Field of view 240 mm wide, 1.00 mm slice spacing | Slice 76 of 155 | Image size 240x240 | Head
FLAIR magnetic resonance.
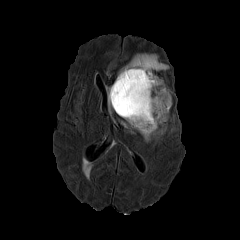
T1-weighted MR.
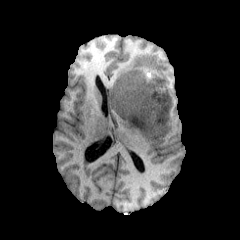
Post-contrast T1-weighted MR.
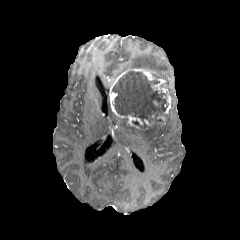
T2-weighted magnetic resonance.
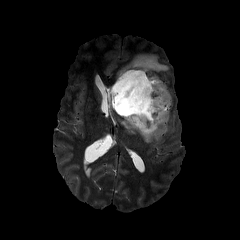
3 edema regions appear at region(117, 53, 169, 75); region(119, 114, 170, 143); region(105, 85, 112, 114). 3 enhancing tumor regions appear at region(133, 69, 171, 113); region(126, 116, 143, 126); region(109, 71, 127, 118). The non-enhancing tumor core appears at region(111, 69, 169, 128).